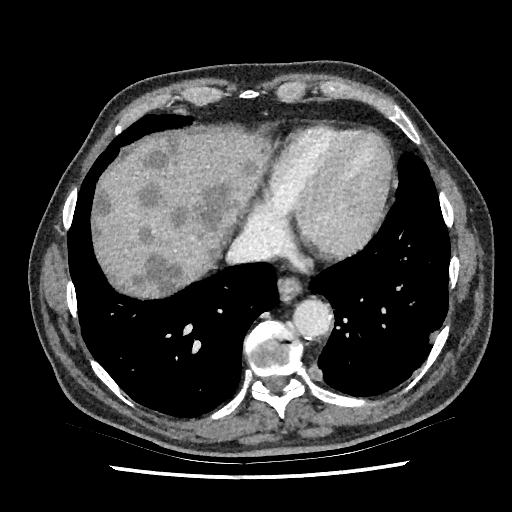
CT image

Findings:
* focal liver lesion: x1=142 y1=135 x2=180 y2=169, x1=170 y1=179 x2=238 y2=231, x1=244 y1=160 x2=257 y2=175, x1=206 y1=239 x2=222 y2=261, x1=138 y1=227 x2=154 y2=244, x1=138 y1=182 x2=165 y2=210, x1=129 y1=253 x2=183 y2=295, x1=93 y1=180 x2=112 y2=243
* liver: x1=96 y1=128 x2=270 y2=295